Pelvis; 256x256
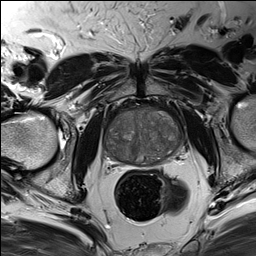
T2-weighted MR image.
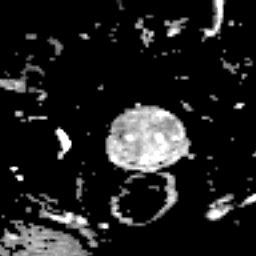
ADC MR image.
prostate: bbox(106, 109, 181, 165)